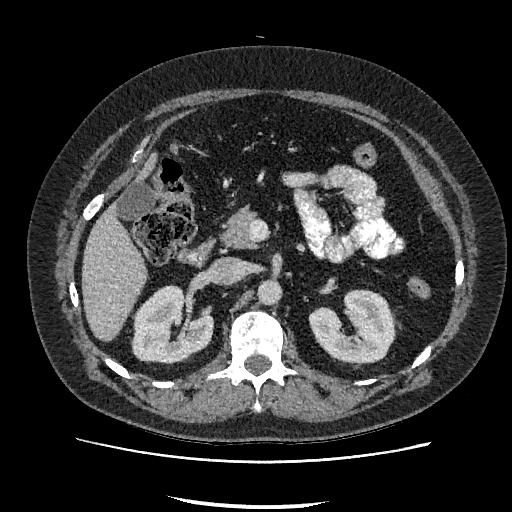 512x512 px; CT image

Kidney at 310, 291, 393, 361; 133, 287, 212, 361.
Liver at 137, 154, 156, 180; 82, 204, 146, 339.